512x512 px | CT scan slice 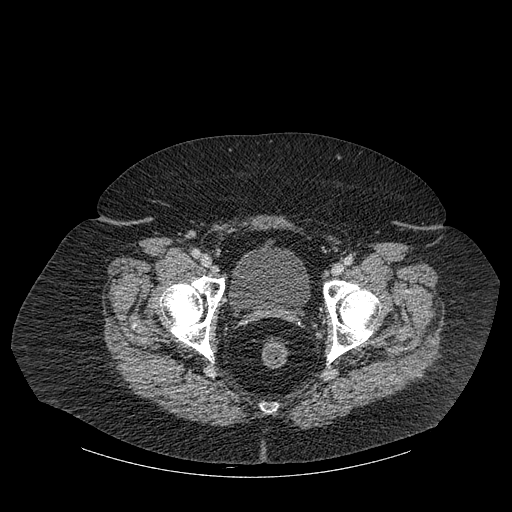

Segmented structures:
* urinary bladder: (x1=230, y1=243, x2=310, y2=322)
* bone: (x1=160, y1=276, x2=224, y2=361), (x1=260, y1=404, x2=278, y2=411), (x1=323, y1=280, x2=380, y2=363)